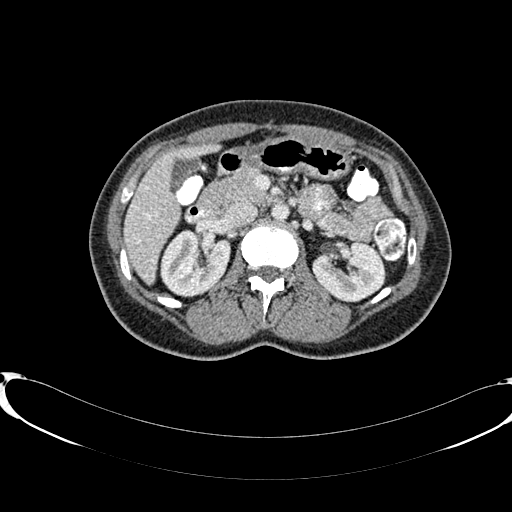 CT; 512x512
The liver lies within x1=124 y1=145 x2=219 y2=282. 2 kidney regions are located at x1=313 y1=244 x2=383 y2=300, x1=162 y1=232 x2=229 y2=295.